Image size 240x240
FLAIR MRI.
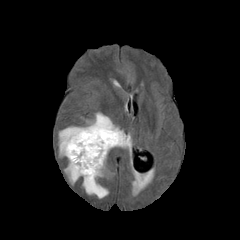
T1-weighted MRI.
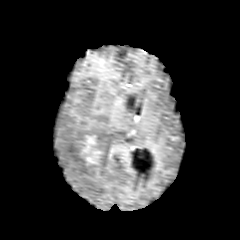
Post-contrast T1-weighted MRI.
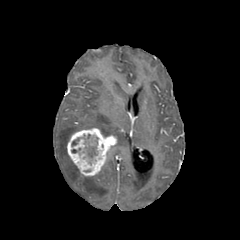
T2-weighted MRI.
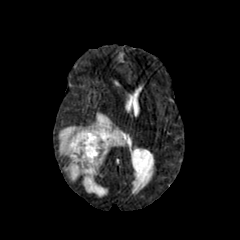
3 edema regions are located at 64,159,79,183; 83,176,108,198; 59,113,131,156. The non-enhancing tumor core is located at 87,147,95,156. The enhancing tumor is bounded by 67,126,117,177.